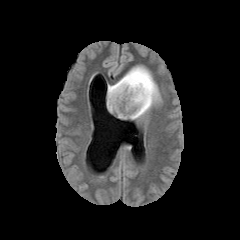
FLAIR MR image.
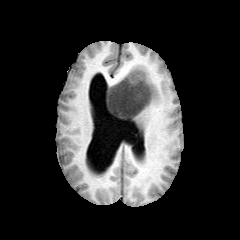
T1-weighted magnetic resonance.
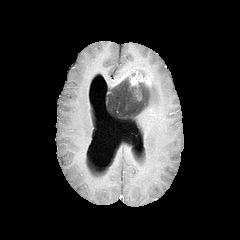
Same slice, post-contrast T1-weighted MR image.
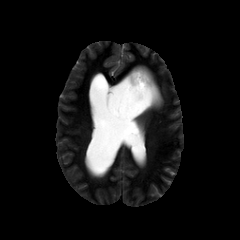
T2-weighted magnetic resonance.
Brain; 240x240
Annotated regions:
* enhancing tumor: [112, 67, 153, 100]
* edema: [124, 63, 164, 121]
* non-enhancing tumor core: [107, 79, 153, 120]